33x49 | MRI | Image width 33 mm

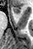
{"anterior_hippocampus": ["(13,7,20,13)"]}